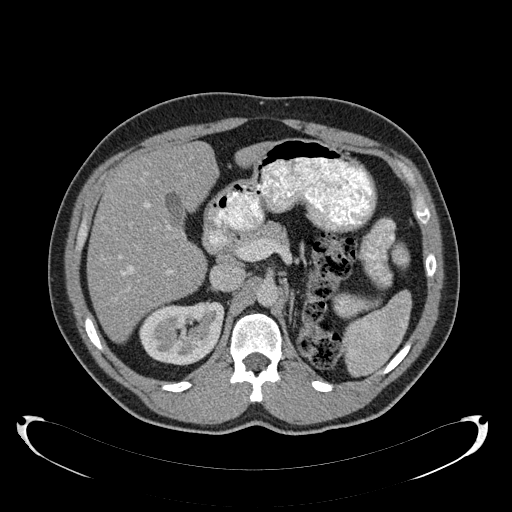 512x512 px | CT scan slice

The kidney appears at 140:302:223:364. 2 liver regions are located at 236:143:269:165, 88:143:218:341.